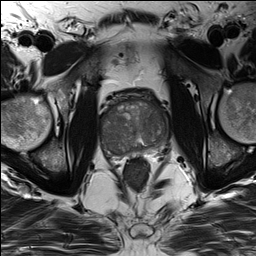
T2-weighted MRI.
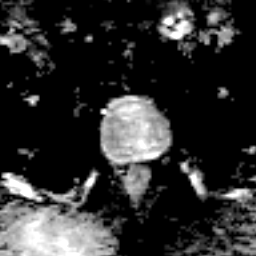
ADC MR image.
Pelvis
<segmentation>
  <prostate_peripheral_zone>(x1=110, y1=131, x2=169, y2=156)</prostate_peripheral_zone>
  <prostate_transition_zone>(x1=103, y1=101, x2=168, y2=154)</prostate_transition_zone>
</segmentation>